Slice 46 of 93, CT slice 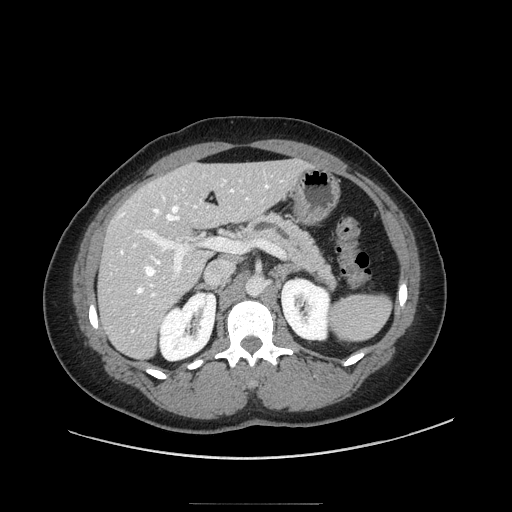
Pancreas = 238:211:338:291.